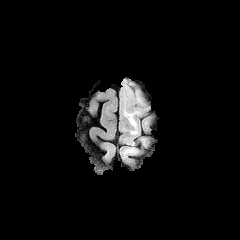
FLAIR MRI.
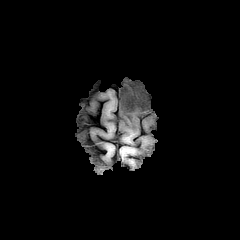
T1-weighted magnetic resonance.
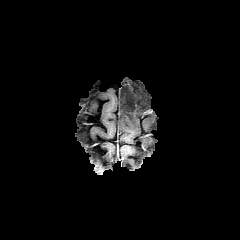
Same slice, post-contrast T1-weighted MR.
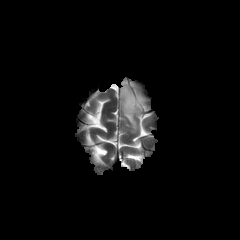
T2-weighted MRI.
Head
3 non-enhancing tumor core regions are bounded by rect(123, 144, 133, 155); rect(124, 124, 138, 135); rect(127, 104, 137, 113). The edema lies within rect(119, 79, 149, 131).